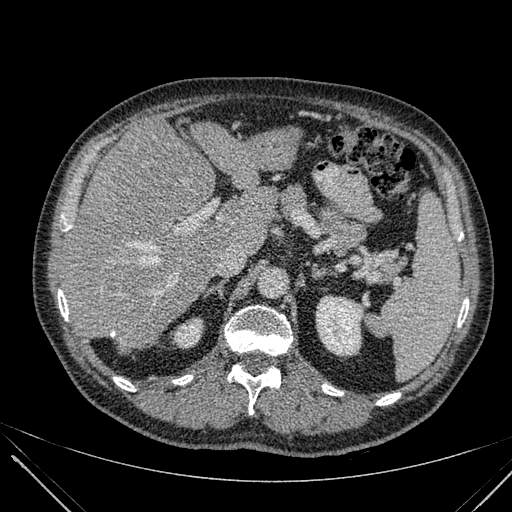
CT; Image size 512x512
2 kidney regions are located at [175,319,201,346], [316,297,362,354]. 3 liver regions are bounded by [230,187,277,250], [63,121,233,352], [191,122,270,188].